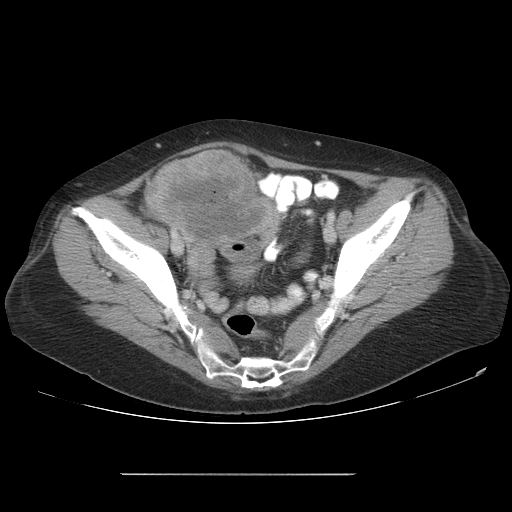 CT slice

<segmentation>
  <colon_tumor>145, 148, 273, 246</colon_tumor>
</segmentation>